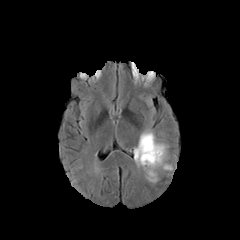
FLAIR magnetic resonance.
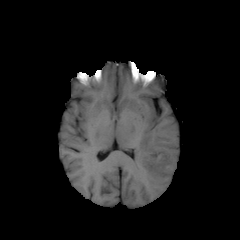
Same slice, T1-weighted magnetic resonance.
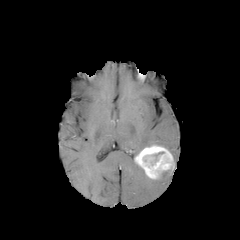
Post-contrast T1-weighted magnetic resonance of the same slice.
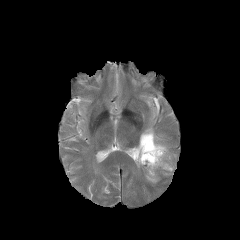
T2-weighted MR image.
Brain
enhancing_tumor:
  - l=134, t=142, r=176, b=180
edema:
  - l=133, t=122, r=169, b=155